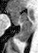
MR image.

{
  "posterior_hippocampus": [
    "l=16, t=27, r=30, b=42"
  ],
  "anterior_hippocampus": [
    "l=9, t=10, r=30, b=26"
  ]
}